FLAIR MRI.
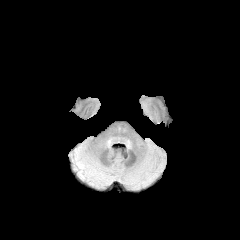
T1-weighted magnetic resonance.
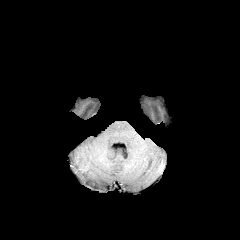
Post-contrast T1-weighted magnetic resonance.
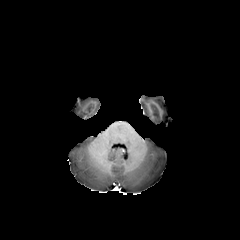
T2-weighted MRI.
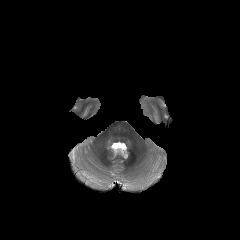
Brain
Findings:
• edema: rect(86, 173, 106, 183); rect(131, 170, 157, 186)